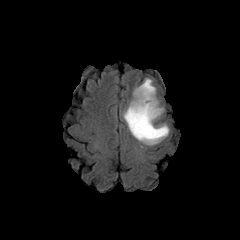
FLAIR magnetic resonance.
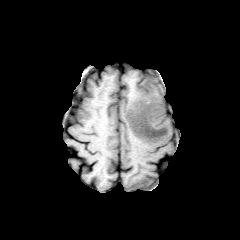
Same slice, T1-weighted MR image.
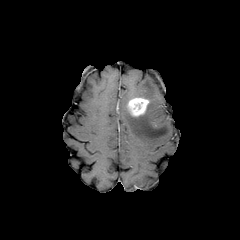
Same slice, post-contrast T1-weighted MRI.
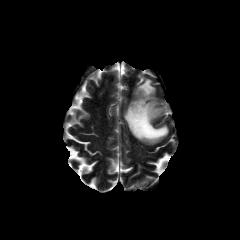
T2-weighted MRI.
Head; 240x240
{
  "enhancing_tumor": [
    "l=128, t=97, r=149, b=116"
  ],
  "edema": [
    "l=123, t=79, r=169, b=144"
  ]
}